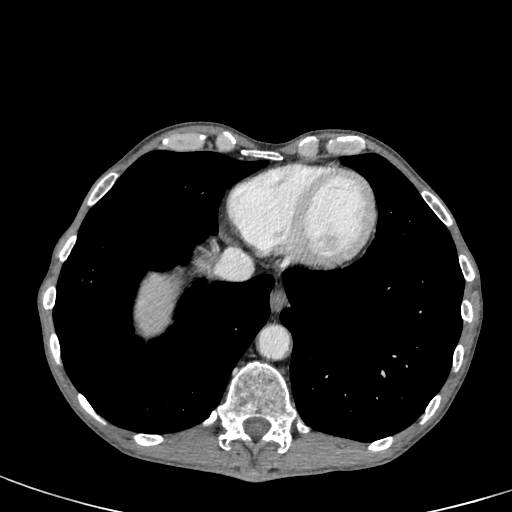 CT slice
liver: box(137, 276, 177, 334)